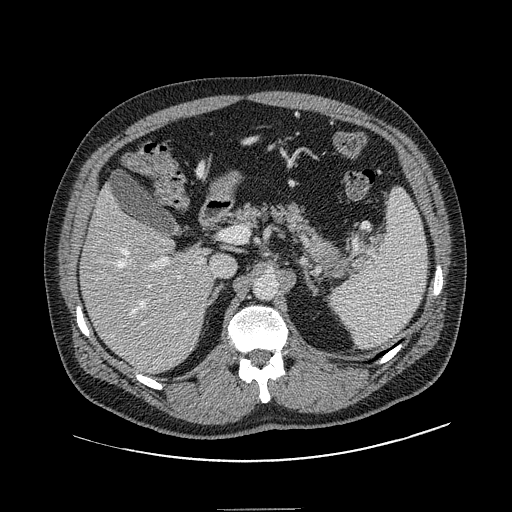

512x512 px; CT

The pancreatic tumor is located at (313,249,342,272). The pancreas is bounded by (234,205,349,278).